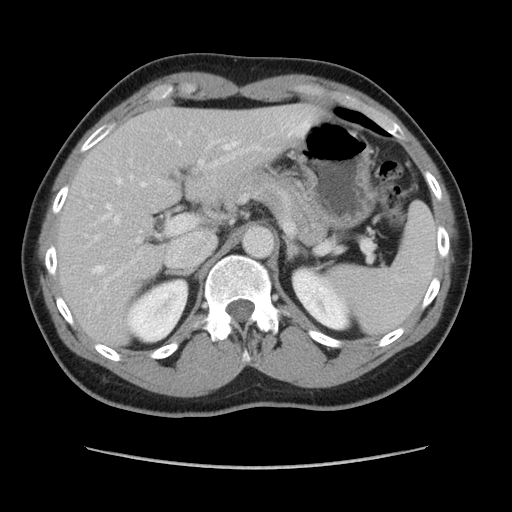 CT
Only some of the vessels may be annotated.
<segmentation partial="true">
  <hepatic_vessel shown="15" total="19">bbox=[137, 238, 140, 242]; bbox=[128, 159, 132, 165]; bbox=[105, 267, 125, 288]; bbox=[114, 216, 119, 223]; bbox=[141, 182, 145, 186]; bbox=[94, 235, 99, 240]; bbox=[157, 179, 160, 182]; bbox=[130, 175, 133, 179]; bbox=[167, 216, 195, 232]; bbox=[99, 204, 112, 220]; bbox=[93, 265, 104, 272]; bbox=[116, 178, 122, 183]; bbox=[208, 140, 219, 147]; bbox=[224, 142, 239, 149]; bbox=[198, 145, 260, 168]</hepatic_vessel>
</segmentation>